Image size 240x240 | Image width 240 mm
FLAIR MR image.
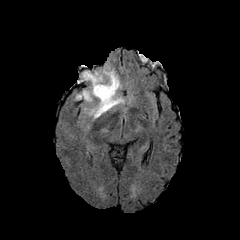
T1-weighted MR image.
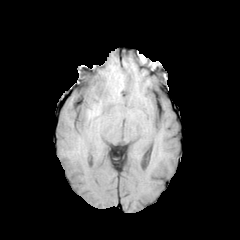
Post-contrast T1-weighted MR image.
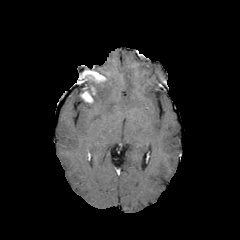
T2-weighted MR image.
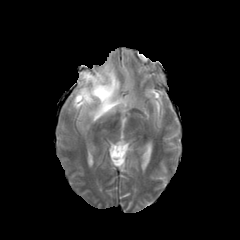
Edema: bounding box 88 66 125 120.
Enhancing tumor: bounding box 80 85 96 103, 77 70 106 84.